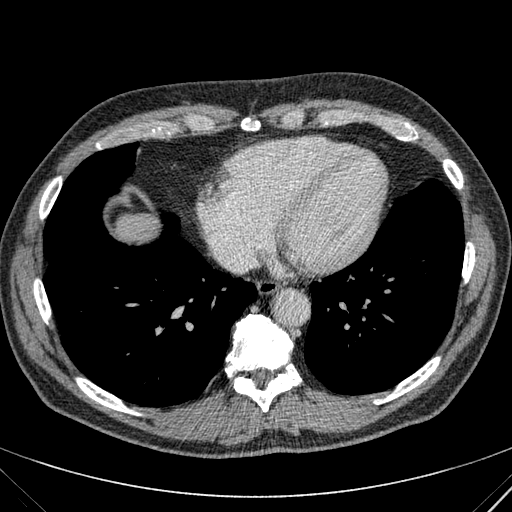
CT scan slice
The liver is bounded by <bbox>116, 216, 157, 239</bbox>.